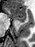

MR image, Hippocampus

Anterior hippocampus: bounding box 8:7:25:19.
Posterior hippocampus: bounding box 18:19:24:22.